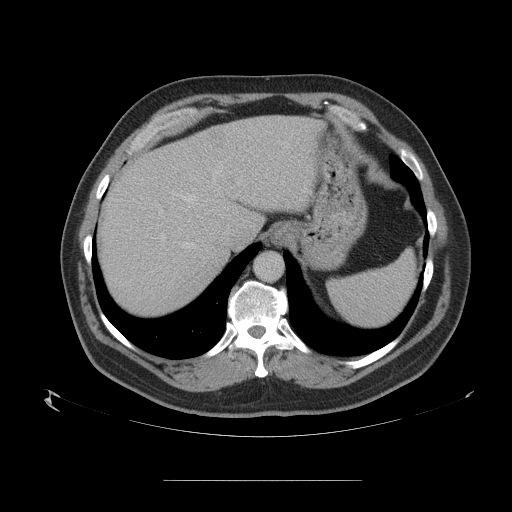 512x512 | CT image

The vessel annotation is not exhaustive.
{
  "liver_tumor": [
    "bbox=[206, 131, 225, 147]"
  ]
}